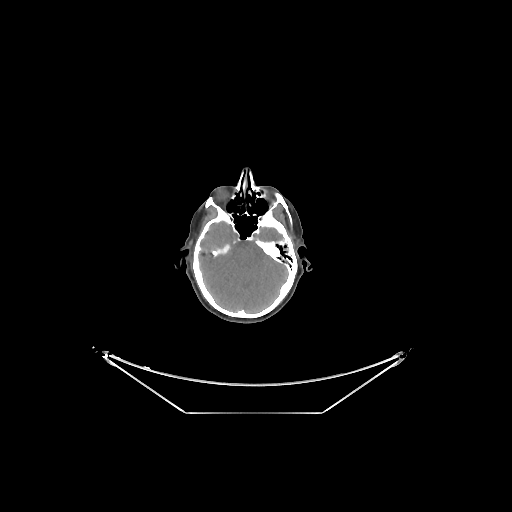 CT scan slice
The brain is located at <bbox>198, 221, 288, 313</bbox>.